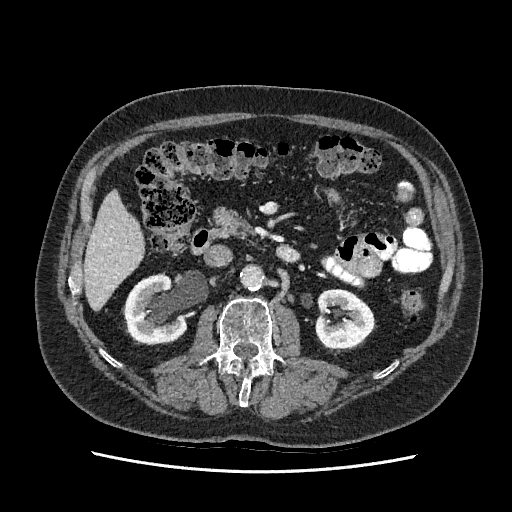

Liver | CT image
Kidney at region(316, 290, 373, 347); region(125, 275, 185, 343).
Liver at region(84, 190, 143, 309).